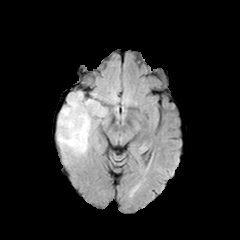
FLAIR MR image.
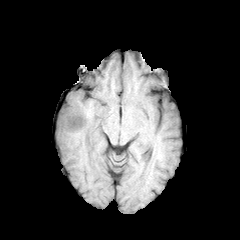
T1-weighted MR image of the same slice.
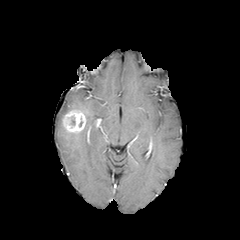
Same slice, post-contrast T1-weighted MR image.
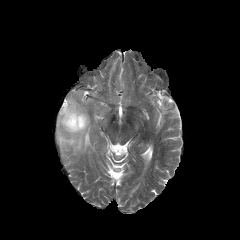
T2-weighted magnetic resonance of the same slice.
Image size 240x240. Brain.
edema:
  - bbox(90, 90, 102, 99)
  - bbox(56, 91, 108, 166)
enhancing_tumor:
  - bbox(62, 106, 86, 133)